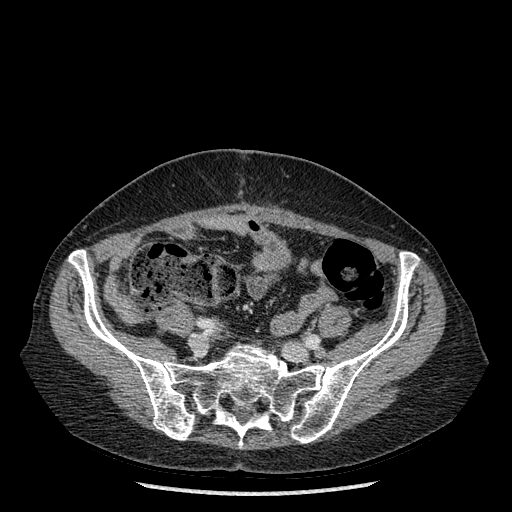
CT image

{
  "bone": [
    "(68,249,419,447)"
  ]
}